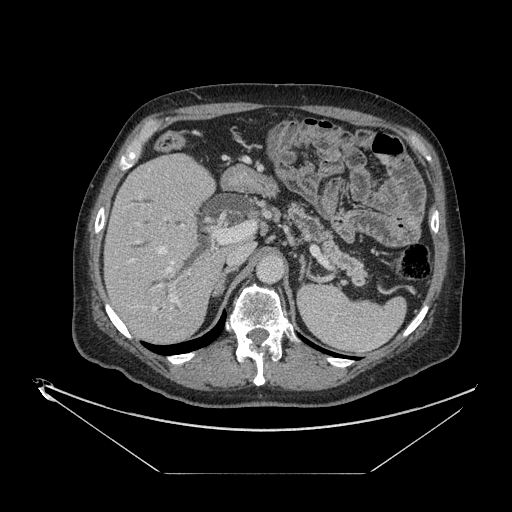 Computed tomography
The pancreas lies within left=285, top=203, right=367, bottom=286.